FLAIR MR.
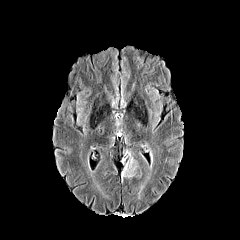
T1-weighted MRI.
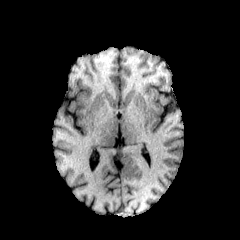
Post-contrast T1-weighted MRI.
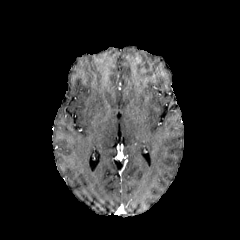
T2-weighted MR image.
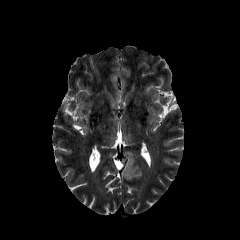
edema:
  - bbox=[121, 152, 137, 177]